Brain
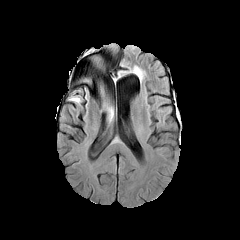
FLAIR magnetic resonance.
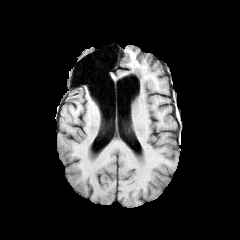
Same slice, T1-weighted MR.
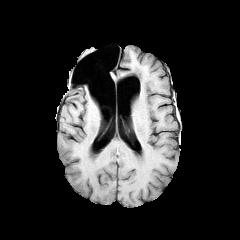
Post-contrast T1-weighted MR of the same slice.
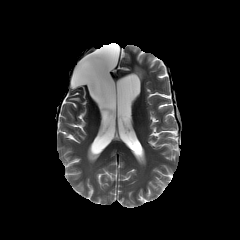
T2-weighted MR.
{"edema": ["box(99, 83, 115, 119)"], "non-enhancing_tumor_core": ["box(102, 94, 111, 113)"]}